Slice 120 of 629 | Computed tomography 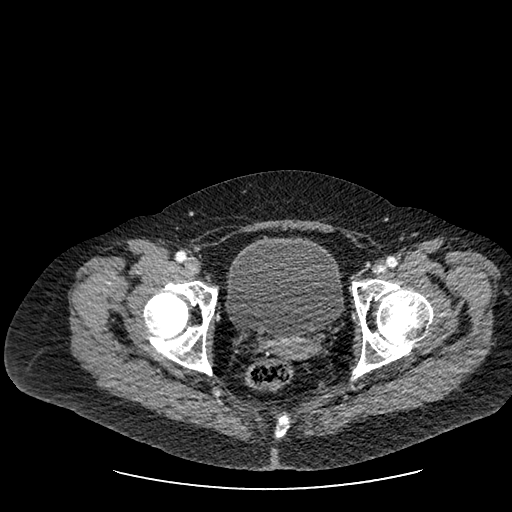

<segmentation>
  <urinary_bladder><box>225,237,342,337</box></urinary_bladder>
</segmentation>